CT slice

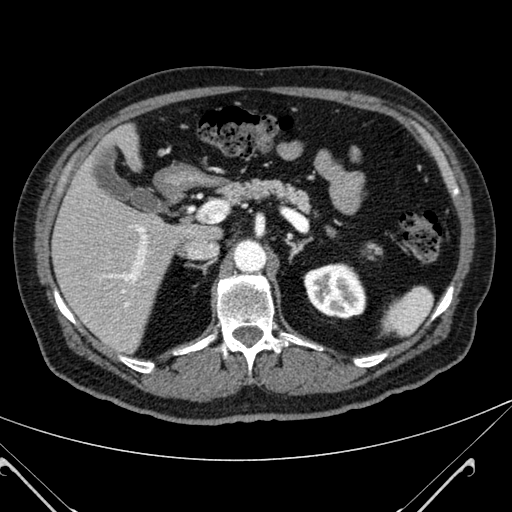

Kidney — <bbox>305, 265, 364, 317</bbox>.
Liver — <bbox>50, 155, 217, 353</bbox>, <bbox>111, 126, 138, 153</bbox>.